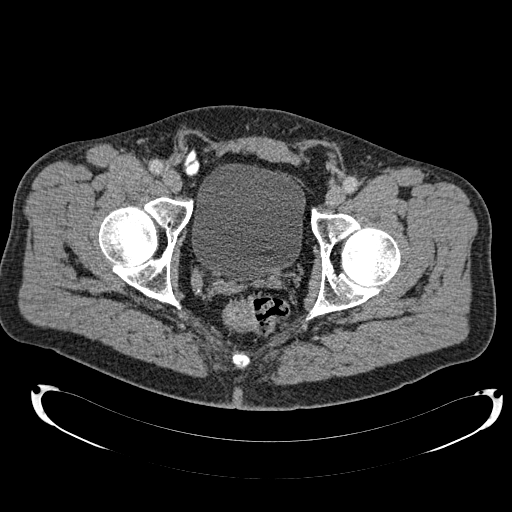

512x512 | CT scan slice

The urinary bladder is bounded by region(191, 163, 305, 282).